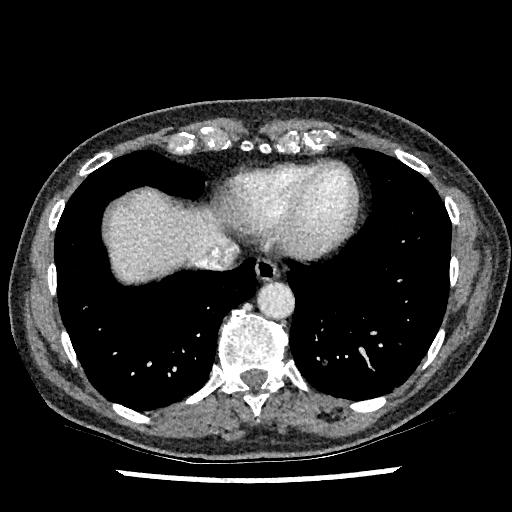

Abdomen | CT image | Image size 512x512

The liver is at 103,189,231,282.